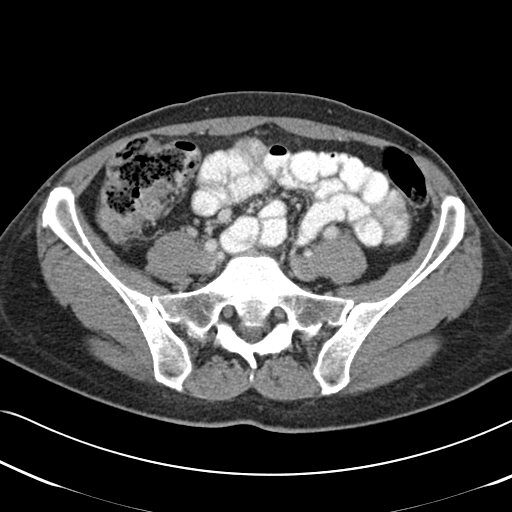
CT slice
The colon tumor lies within 99, 181, 171, 244.